Pelvis; CT slice

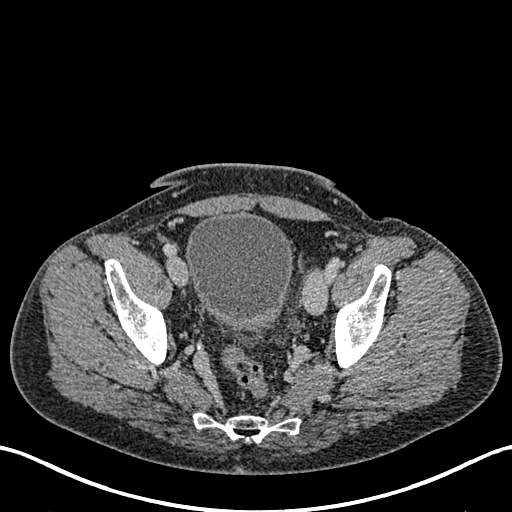 Annotated regions:
- urinary bladder: region(185, 215, 293, 332)